CT

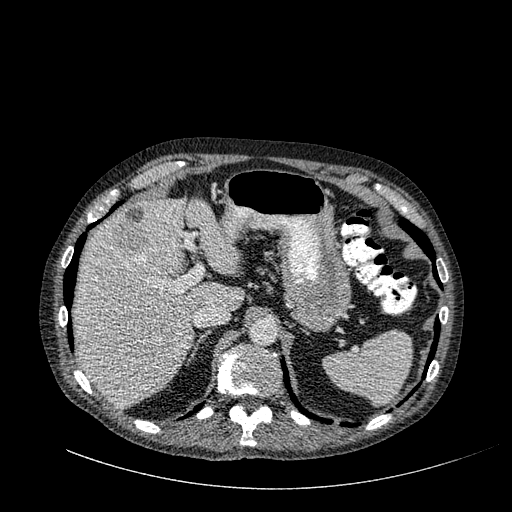 {
  "liver": [
    "box=[74, 197, 243, 407]",
    "box=[186, 198, 237, 274]"
  ],
  "liver_lesion": [
    "box=[125, 207, 143, 222]",
    "box=[113, 221, 147, 255]"
  ]
}